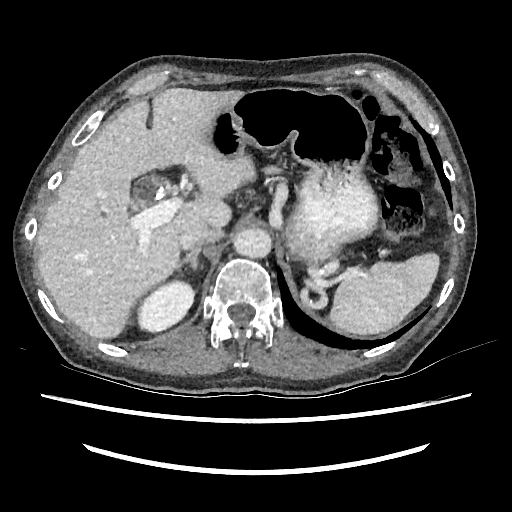 Computed tomography. • liver: box=[36, 89, 248, 337]
• kidney: box=[139, 282, 193, 331]